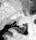 Medial temporal lobe, MRI
posterior_hippocampus:
  - <bbox>13, 25, 26, 33</bbox>